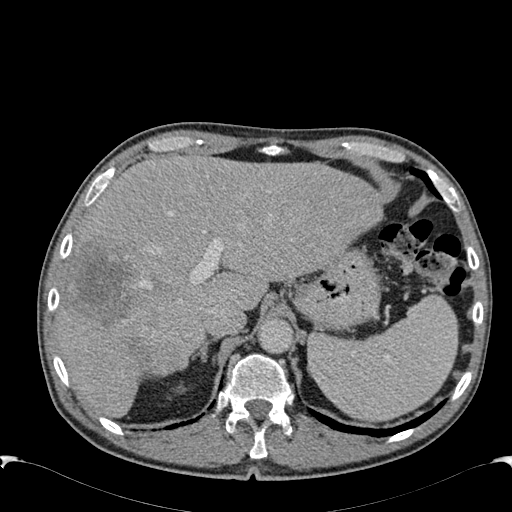 512x512 | CT slice
Focal liver lesion: [x1=126, y1=338, x2=158, y2=370], [x1=62, y1=241, x2=134, y2=325].
Liver: [x1=53, y1=154, x2=382, y2=416].